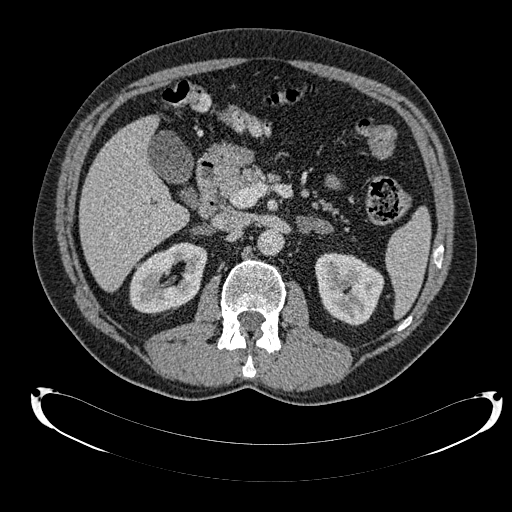
CT, Image size 512x512
Segmented structures:
- liver: <box>79,117,188,291</box>
- kidney: <box>130,243,206,312</box>, <box>315,254,383,324</box>